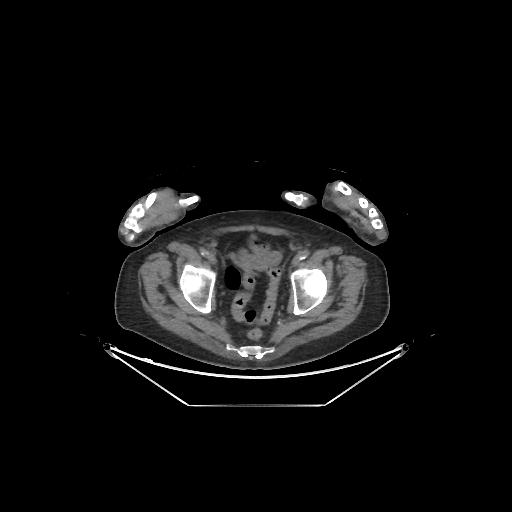 Computed tomography | 512x512 px

7 bone regions are bounded by [179,196,198,206], [180,264,215,313], [227,345,273,358], [335,182,382,228], [291,268,327,314], [297,195,306,204], [124,193,156,233].